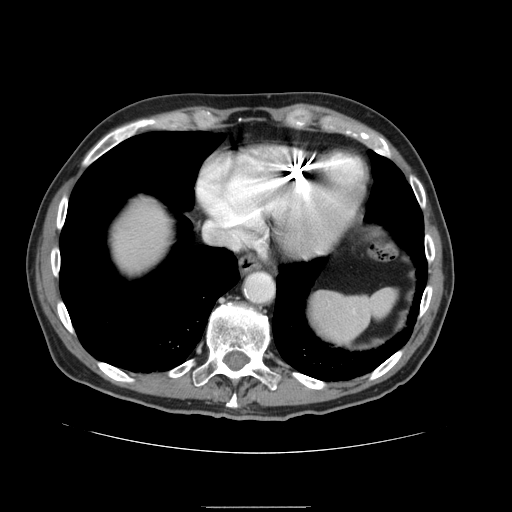 Computed tomography.

spleen: rect(310, 289, 397, 344)